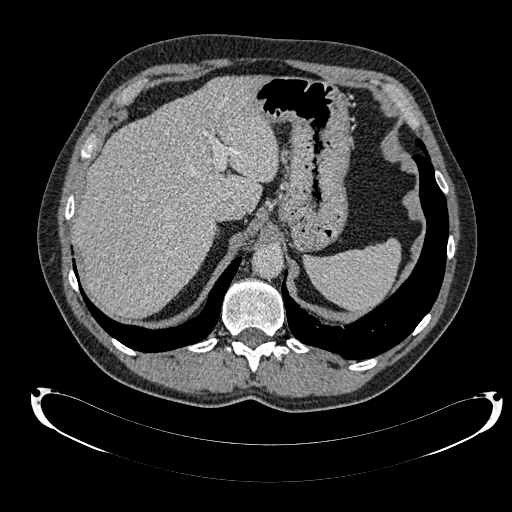 CT image, Liver

liver:
  - x1=75, y1=76, x2=278, y2=316